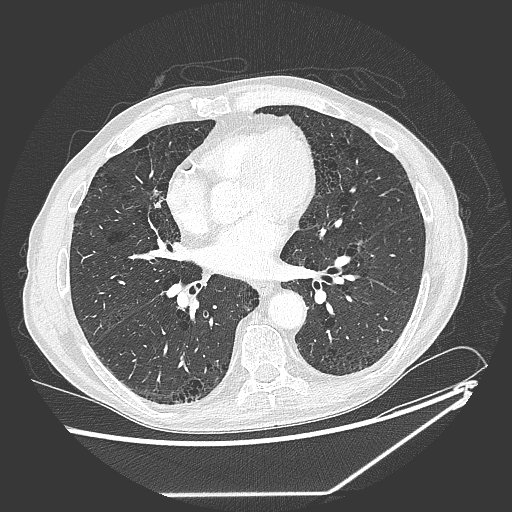 512x512 | CT image

lung tumor: box=[149, 187, 166, 208]